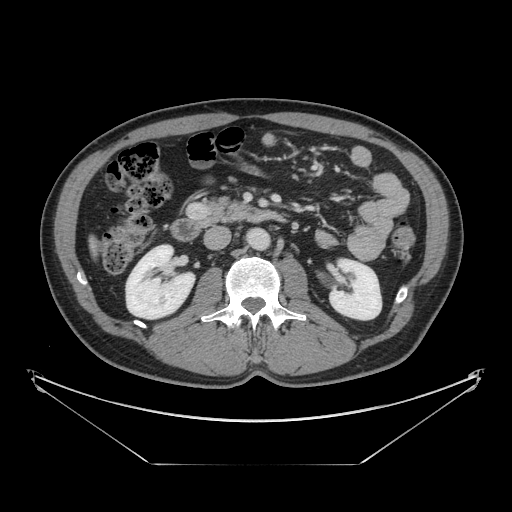

CT scan slice

The pancreas is bounded by box(191, 196, 252, 226). The pancreatic tumor lies within box(185, 202, 209, 220).